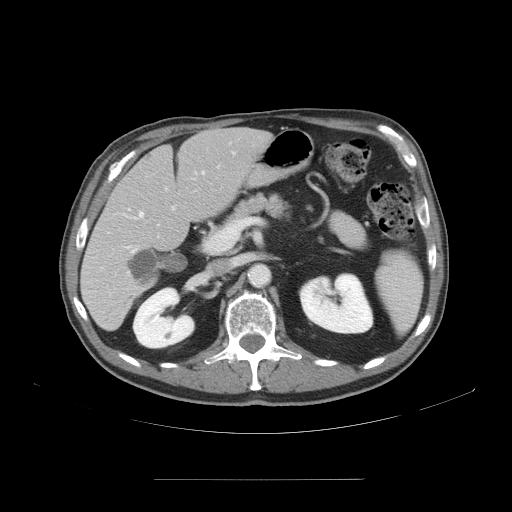
CT slice. Liver.
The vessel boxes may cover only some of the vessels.
Hepatic vessel — (124, 245, 137, 253), (192, 176, 194, 179), (122, 210, 143, 219), (218, 165, 219, 167), (206, 219, 240, 252), (195, 171, 197, 175), (200, 170, 204, 174), (232, 152, 235, 154).